FLAIR MRI.
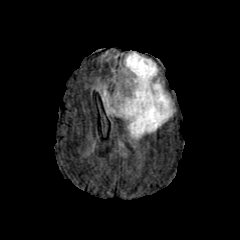
T1-weighted MRI.
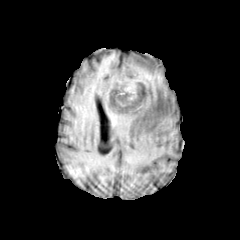
Post-contrast T1-weighted MR image.
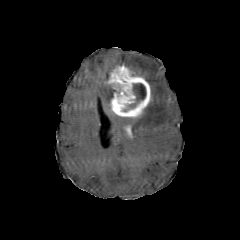
T2-weighted MRI.
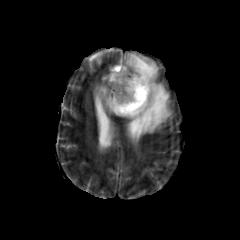
240x240 px
Non-enhancing tumor core — box(125, 83, 146, 109).
Enhancing tumor — box(108, 64, 150, 117).
Edema — box(123, 51, 173, 139); box(96, 84, 113, 114).